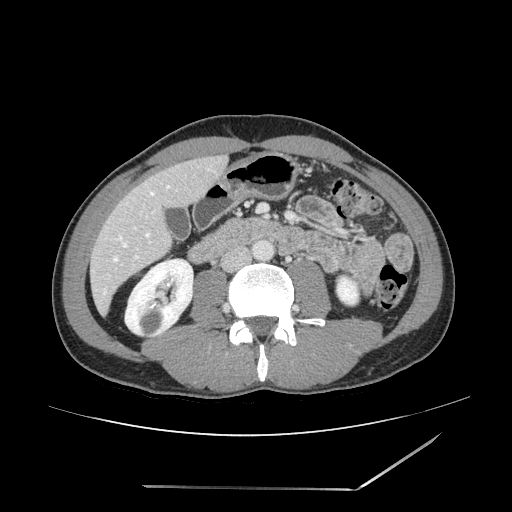 CT image, 512x512
The pancreas appears at 221, 219, 240, 229.